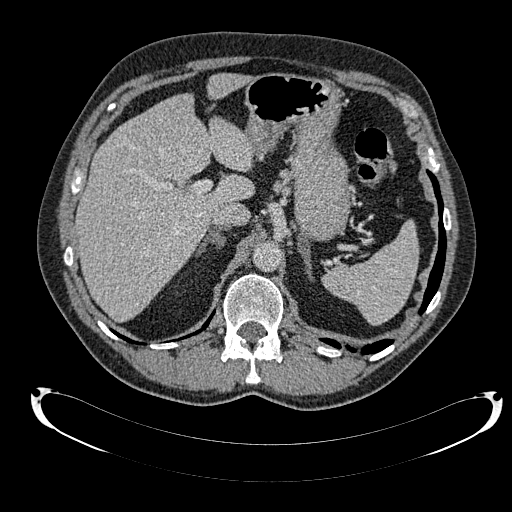

Image size 512x512. Computed tomography.

{
  "liver": [
    "(208,74,248,99)",
    "(77,95,253,320)"
  ]
}